Abdomen; 512x512; CT image
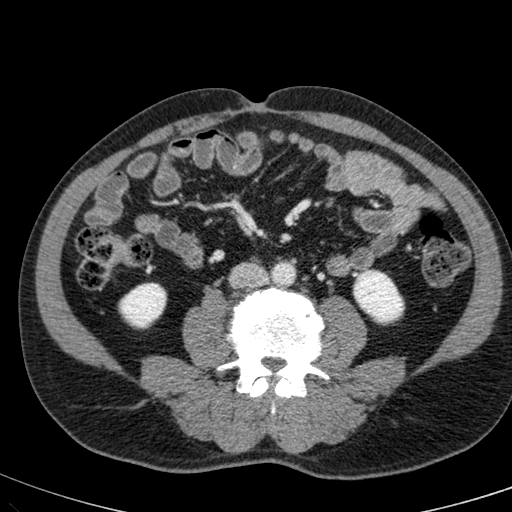

<segmentation>
  <kidney>x1=121 y1=284 x2=164 y2=326, x1=354 y1=271 x2=402 y2=320</kidney>
</segmentation>